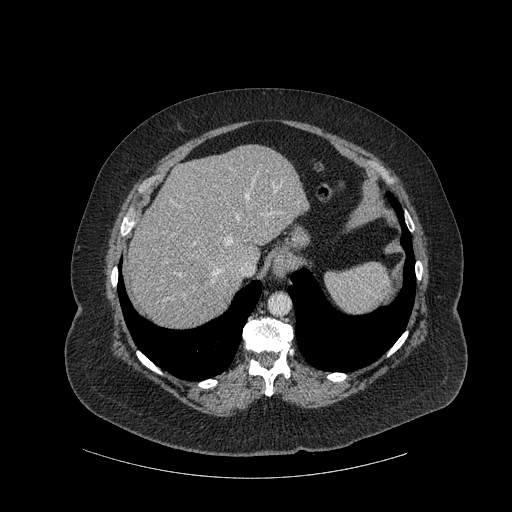
CT slice; Liver
Lung at [x1=117, y1=273, x2=261, y2=380], [x1=289, y1=192, x2=415, y2=371].
Liver at [x1=128, y1=145, x2=309, y2=328].
Bone at [x1=415, y1=261, x2=422, y2=279], [x1=243, y1=318, x2=292, y2=395], [x1=199, y1=379, x2=216, y2=388], [x1=405, y1=211, x2=413, y2=227], [x1=137, y1=351, x2=161, y2=373], [x1=387, y1=331, x2=407, y2=356], [x1=111, y1=267, x2=117, y2=286], [x1=327, y1=373, x2=346, y2=381].